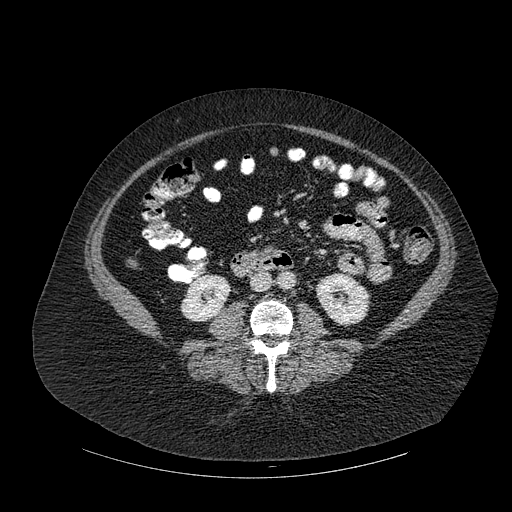 CT image | Abdomen
kidney: l=317, t=274, r=368, b=324; l=181, t=275, r=229, b=320 | bone: l=248, t=300, r=292, b=391